FLAIR MR.
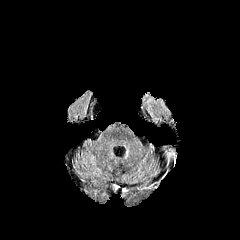
T1-weighted magnetic resonance.
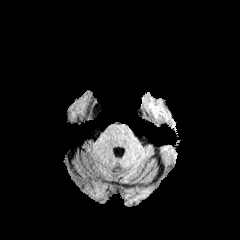
Post-contrast T1-weighted MR image.
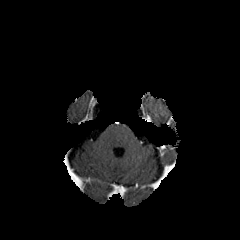
T2-weighted MR.
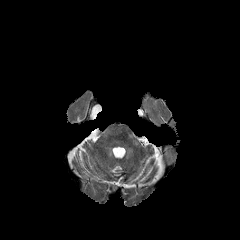
Brain. 240x240.
Findings:
- edema: bbox(167, 151, 176, 165)